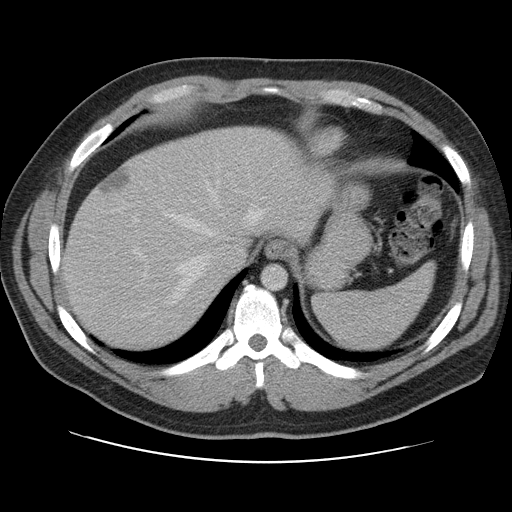

Liver | Computed tomography | 512x512
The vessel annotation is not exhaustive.
Hepatic vessel: bounding box x1=246 y1=206 x2=270 y2=224, x1=225 y1=172 x2=231 y2=176, x1=205 y1=181 x2=215 y2=194, x1=133 y1=247 x2=145 y2=260, x1=206 y1=255 x2=212 y2=257, x1=179 y1=195 x2=182 y2=200, x1=213 y1=198 x2=219 y2=206, x1=264 y1=225 x2=267 y2=228, x1=256 y1=232 x2=258 y2=233, x1=170 y1=256 x2=206 y2=303, x1=219 y1=214 x2=221 y2=215, x1=176 y1=264 x2=186 y2=273, x1=251 y1=204 x2=253 y2=206.
Liver tumor: bounding box x1=102 y1=170 x2=129 y2=194.